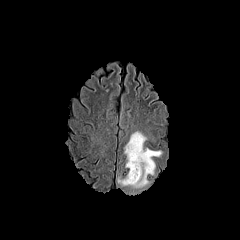
FLAIR MR.
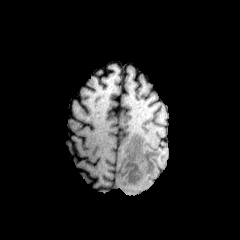
T1-weighted magnetic resonance.
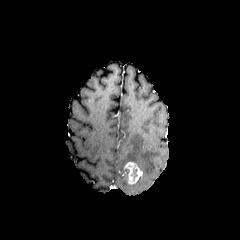
Post-contrast T1-weighted MR.
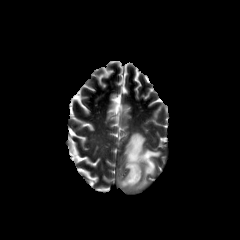
T2-weighted MR.
Brain | 240x240 px
enhancing_tumor:
  - 125 161 142 184
edema:
  - 117 132 160 194